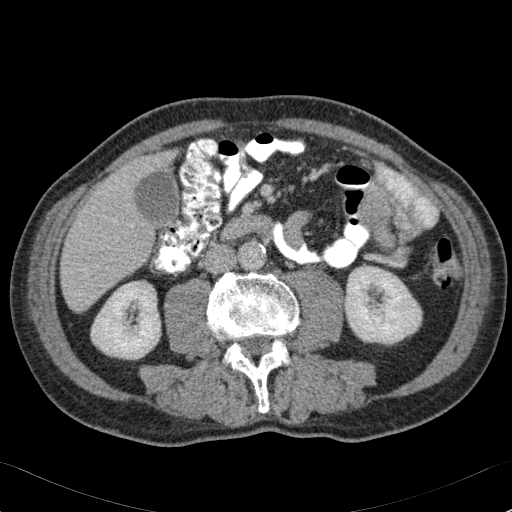 Liver | 512x512 px | CT image
<segmentation>
  <liver>(61, 153, 172, 309)</liver>
  <kidney>(91, 282, 160, 358), (345, 266, 421, 343)</kidney>
</segmentation>